CT image, Abdomen, Field of view 475x475 mm
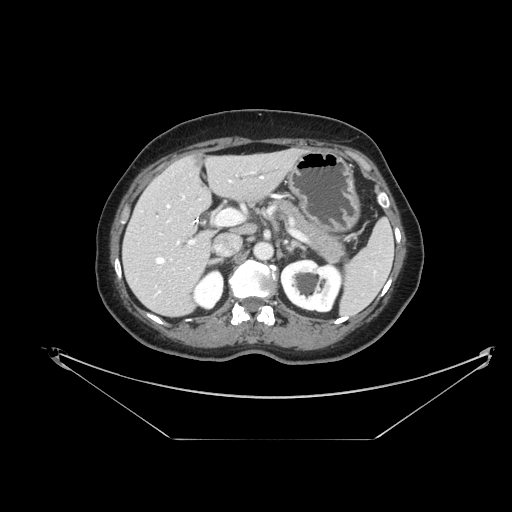 <segmentation>
  <pancreas>{"x1": 270, "y1": 199, "x2": 345, "y2": 262}</pancreas>
</segmentation>